Liver, CT slice, Slice 634/677, Image width 367 mm
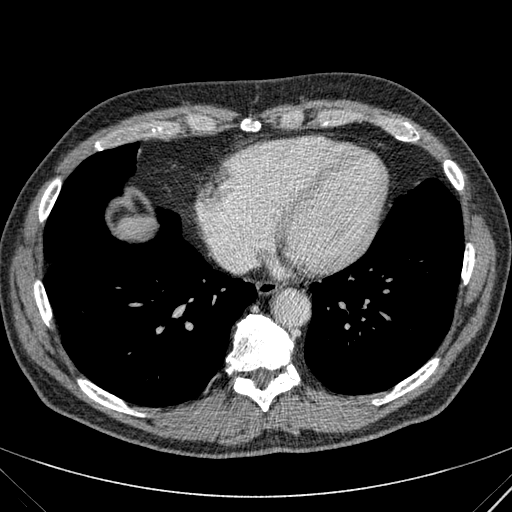 • liver: (118, 217, 154, 236)